Field of view 240x240 mm, Slice index 102, 240x240
FLAIR MR.
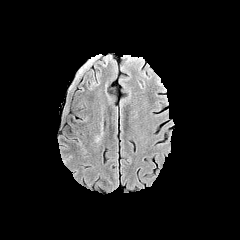
T1-weighted MRI.
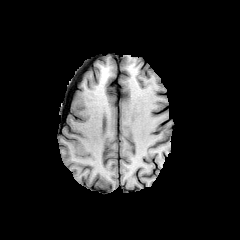
Post-contrast T1-weighted MR image.
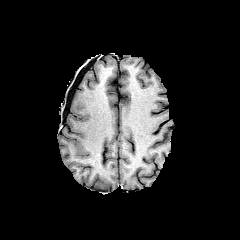
T2-weighted MRI.
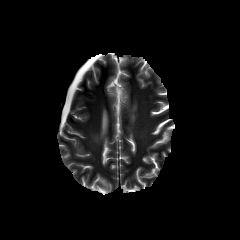
Findings:
• edema: box=[95, 132, 102, 142]